FLAIR magnetic resonance.
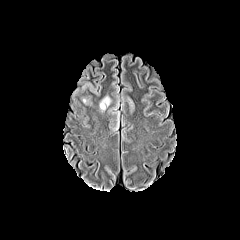
T1-weighted MRI.
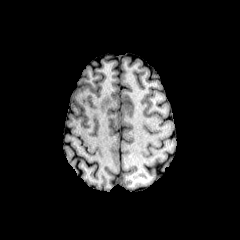
Post-contrast T1-weighted MR image.
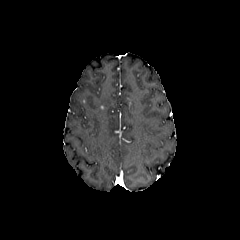
T2-weighted magnetic resonance.
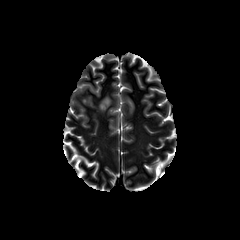
Head
edema: (x1=99, y1=96, x2=111, y2=111)